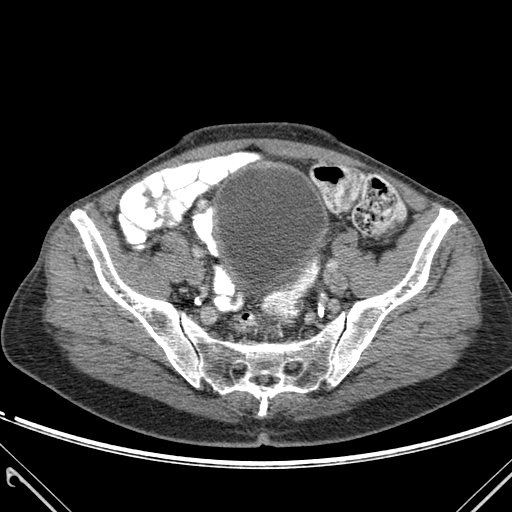
Pelvis. CT scan slice.

Urinary bladder: bounding box region(219, 168, 325, 293).
Bone: bounding box region(70, 208, 457, 415).